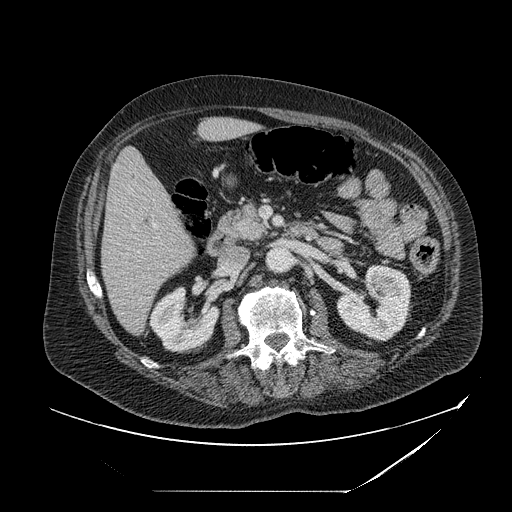

CT slice
- pancreatic tumor: left=240, top=225, right=262, bottom=238
- pancreas: left=220, top=202, right=266, bottom=240